CT scan slice, Slice index 419 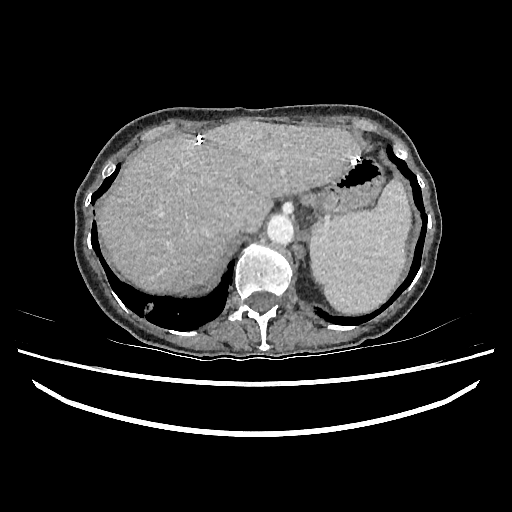
liver: 101:121:360:291